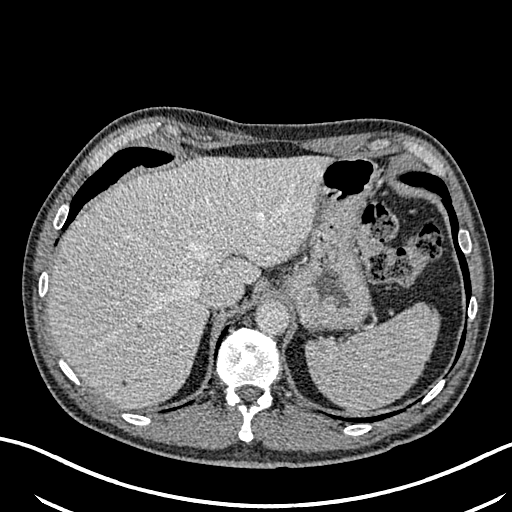

512x512 px. CT slice.
Liver: [x1=48, y1=156, x2=332, y2=408].
Focal liver lesion: [x1=55, y1=255, x2=68, y2=264], [x1=174, y1=342, x2=185, y2=355], [x1=136, y1=323, x2=143, y2=332].